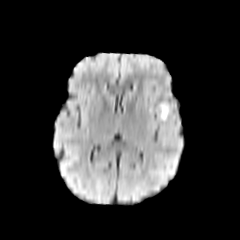
FLAIR magnetic resonance.
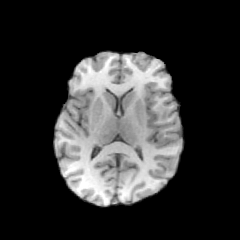
T1-weighted MRI of the same slice.
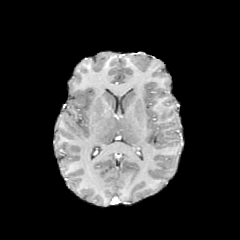
Post-contrast T1-weighted MR of the same slice.
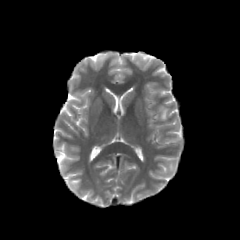
T2-weighted MR.
Image size 240x240 | Head
Segmented structures:
* edema: x1=158 y1=104 x2=169 y2=119